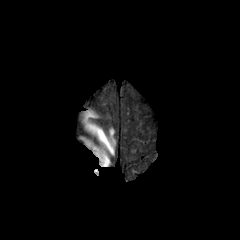
FLAIR magnetic resonance.
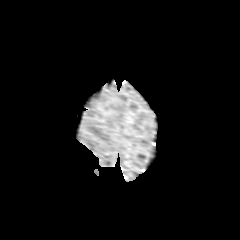
T1-weighted MR.
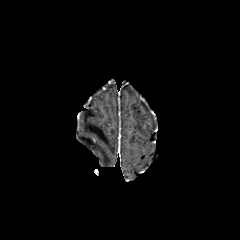
Post-contrast T1-weighted MR.
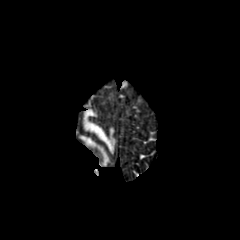
Same slice, T2-weighted MR image.
Brain
Edema: bounding box 81,110,115,166.